Head, Field of view 240 mm wide, 1.00 mm slice spacing, 240x240 px
FLAIR MR.
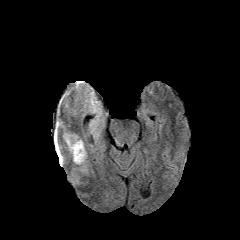
T1-weighted MR.
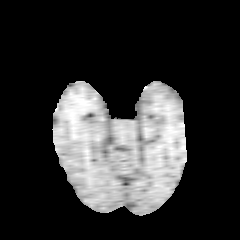
Post-contrast T1-weighted magnetic resonance.
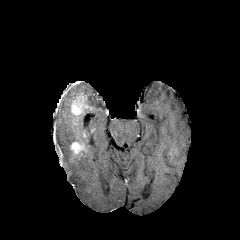
T2-weighted magnetic resonance.
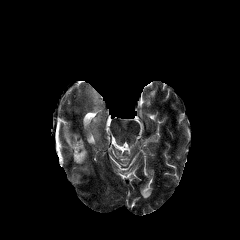
<segmentation>
  <enhancing_tumor>70 141 83 154</enhancing_tumor>
  <edema>93 124 99 140, 54 129 87 171</edema>
</segmentation>